Abdomen | Field of view 472x472 mm | CT
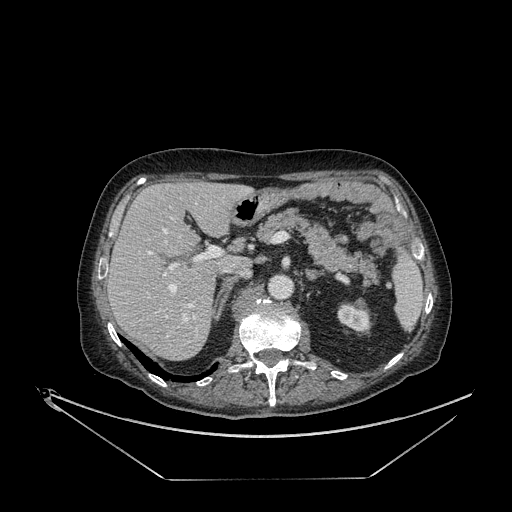
Liver — 108,182,252,359.
Kidney — 337,304,370,331.